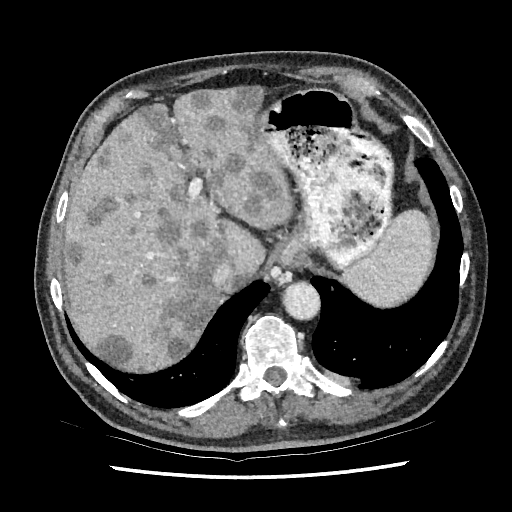 CT

The largest 15 liver lesion regions (of 16) are located at <bbox>137, 104, 179, 152</bbox>, <bbox>86, 196, 131, 226</bbox>, <bbox>157, 208, 229, 359</bbox>, <bbox>234, 276, 243, 284</bbox>, <bbox>95, 335, 132, 365</bbox>, <bbox>140, 272, 154, 287</bbox>, <bbox>168, 184, 189, 209</bbox>, <bbox>66, 240, 84, 269</bbox>, <bbox>244, 169, 281, 216</bbox>, <bbox>232, 87, 264, 148</bbox>, <bbox>189, 91, 212, 111</bbox>, <bbox>207, 152, 244, 188</bbox>, <bbox>98, 150, 110, 166</bbox>, <bbox>202, 115, 226, 134</bbox>, <bbox>142, 168, 151, 180</bbox>. 4 liver regions appear at <bbox>178, 233, 198, 253</bbox>, <bbox>212, 296, 227, 314</bbox>, <bbox>187, 328, 203, 352</bbox>, <bbox>65, 87, 291, 370</bbox>.